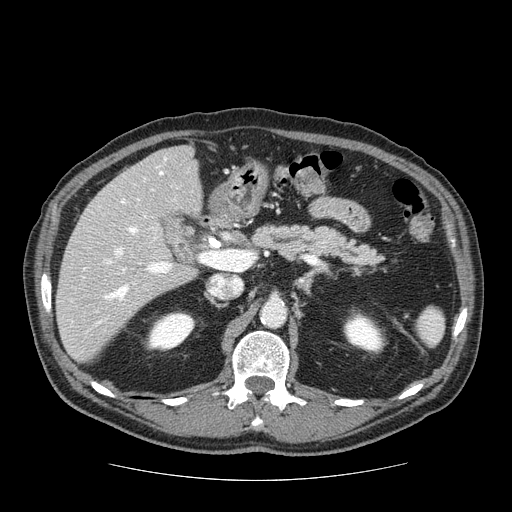
CT
Pancreas at 249,224,385,267.